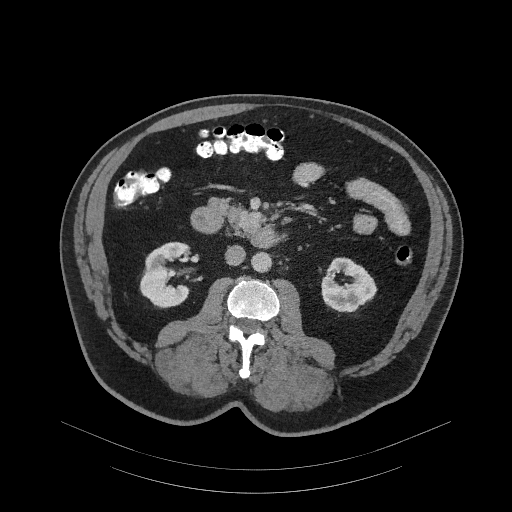
CT scan slice

{"pancreatic_tumor": ["[239,211,262,228]"], "pancreas": ["[209,197,257,236]"]}